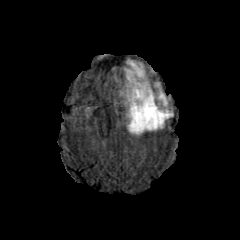
FLAIR MRI.
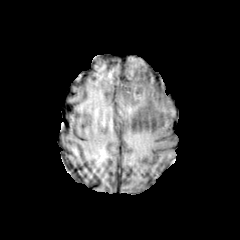
T1-weighted magnetic resonance of the same slice.
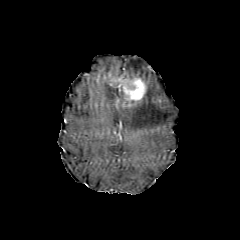
Same slice, post-contrast T1-weighted MR image.
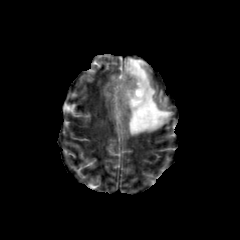
T2-weighted magnetic resonance.
Head
enhancing tumor: (119,76,146,100) | edema: (123,59,173,134)